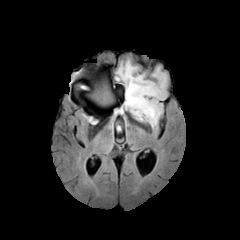
FLAIR MR image.
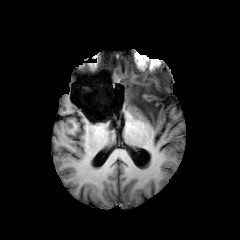
T1-weighted MR.
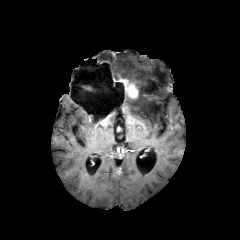
Post-contrast T1-weighted magnetic resonance of the same slice.
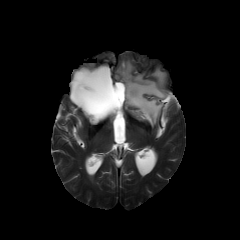
T2-weighted MR of the same slice.
edema: [115,60,167,129] | non-enhancing tumor core: [94,84,111,103], [116,75,152,102] | enhancing tumor: [119,78,138,99]